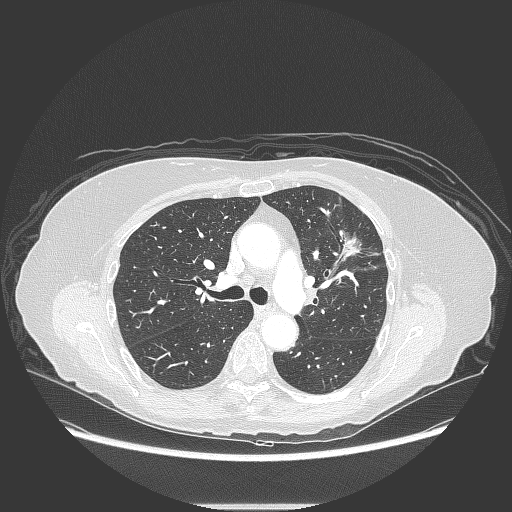

CT image

Annotated regions:
• lung tumor: x1=338, y1=230, x2=362, y2=260